FLAIR MR.
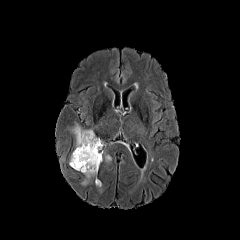
T1-weighted MRI.
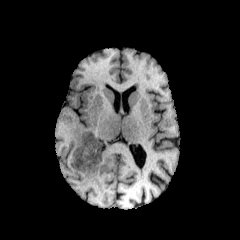
Post-contrast T1-weighted MR image.
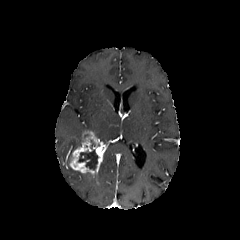
T2-weighted MR image.
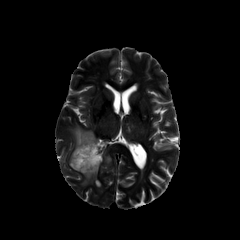
240x240 px.
enhancing_tumor:
  - 69 130 107 176
non-enhancing_tumor_core:
  - 78 149 98 170
edema:
  - 81 172 100 186
  - 72 124 87 149